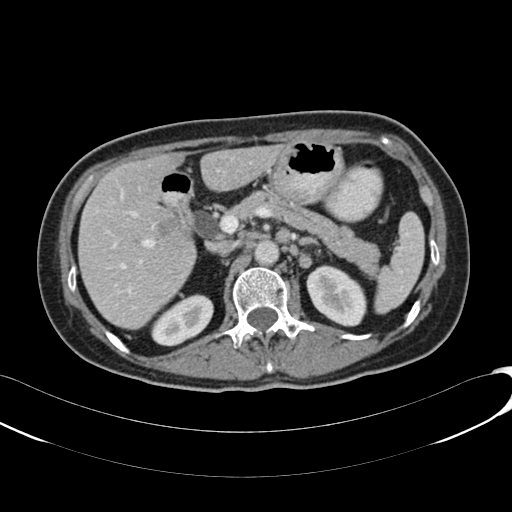 Abdomen, CT slice

The hepatic lesion appears at box=[156, 217, 178, 236]. 2 kidney regions appear at box=[307, 267, 364, 324]; box=[153, 296, 212, 344]. 2 liver regions appear at box=[78, 152, 195, 328]; box=[201, 145, 283, 191].